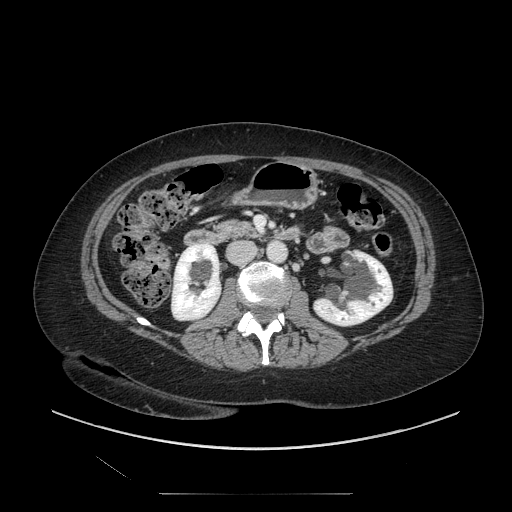 Computed tomography
The pancreas lies within region(213, 220, 260, 239).